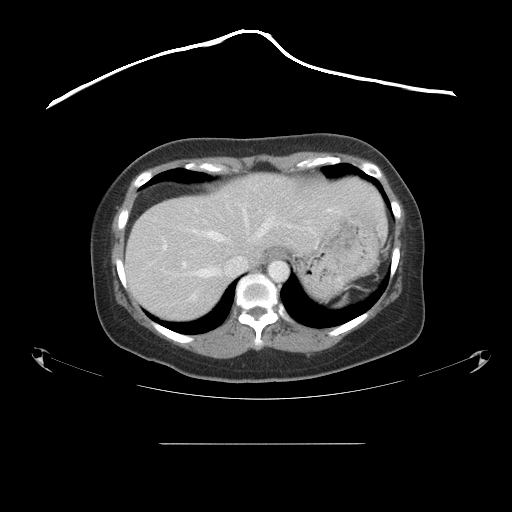

CT; 512x512; Abdomen
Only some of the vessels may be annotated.
Hepatic vessel at region(243, 209, 247, 225); region(226, 238, 229, 239); region(188, 293, 195, 300); region(328, 209, 331, 211); region(193, 230, 197, 233); region(203, 231, 224, 241); region(196, 210, 197, 212); region(197, 256, 247, 277); region(254, 218, 297, 238); region(307, 222, 316, 235); region(162, 237, 166, 249); region(182, 262, 186, 267).